Slice 111 of 155 | Brain
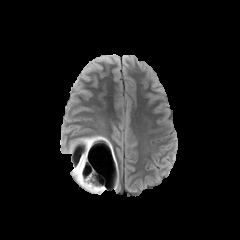
FLAIR MR image.
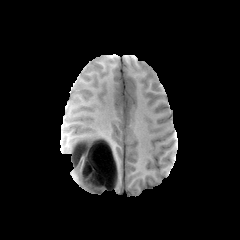
T1-weighted MRI.
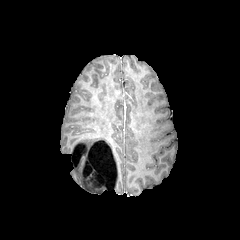
Post-contrast T1-weighted MR image.
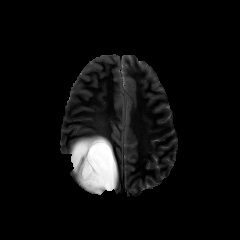
T2-weighted MRI.
Annotated regions:
- edema: {"x1": 72, "y1": 162, "x2": 83, "y2": 185}, {"x1": 82, "y1": 184, "x2": 102, "y2": 193}, {"x1": 69, "y1": 135, "x2": 110, "y2": 154}
- non-enhancing tumor core: {"x1": 71, "y1": 138, "x2": 107, "y2": 189}